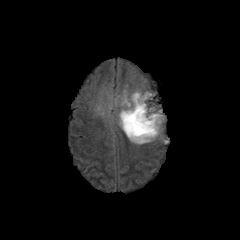
FLAIR magnetic resonance.
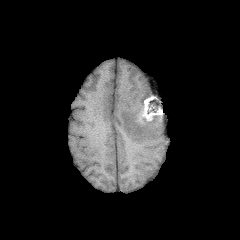
T1-weighted MR image.
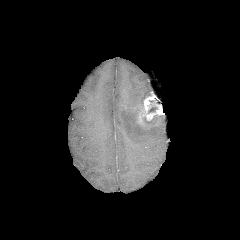
Post-contrast T1-weighted MR image.
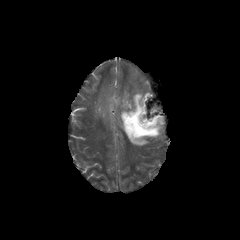
Same slice, T2-weighted MRI.
240x240. Head.
2 non-enhancing tumor core regions appear at (left=125, top=104, right=161, bottom=133), (left=146, top=98, right=156, bottom=113). 2 enhancing tumor regions are bounded by (left=146, top=110, right=161, bottom=120), (left=138, top=96, right=151, bottom=118). 2 edema regions are located at (left=149, top=98, right=159, bottom=109), (left=110, top=89, right=165, bottom=145).